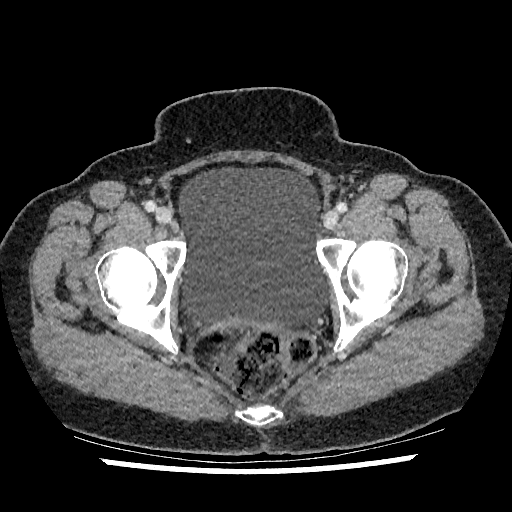
Lower abdomen | Image size 512x512 | CT

Urinary bladder: bounding box <box>179,167,330,331</box>.